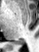

MRI slice. Medial temporal lobe.

posterior hippocampus: [x1=17, y1=41, x2=23, y2=45]